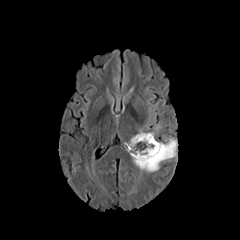
FLAIR MR.
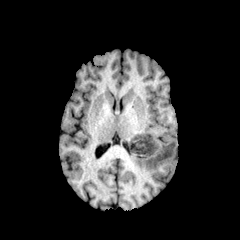
T1-weighted MR of the same slice.
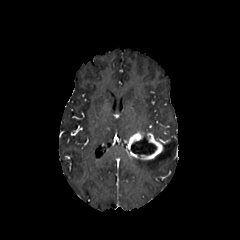
Post-contrast T1-weighted magnetic resonance.
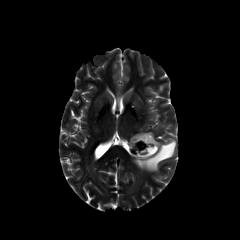
T2-weighted MR image.
Head.
Edema — left=133, top=139, right=176, bottom=171.
Enhancing tumor — left=128, top=131, right=163, bottom=159.
Non-enhancing tumor core — left=130, top=134, right=156, bottom=156.